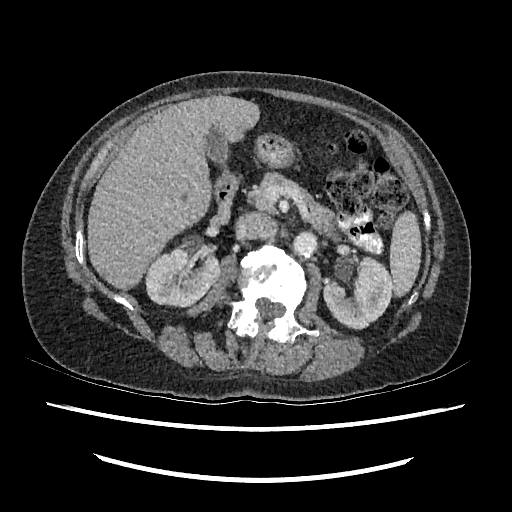
Computed tomography
Kidney: bounding box (146, 249, 220, 306), (324, 258, 391, 328).
Liver: bounding box (88, 96, 259, 289).